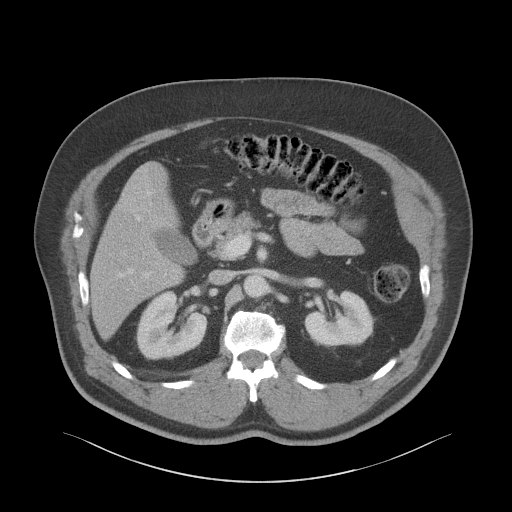
CT image; Image size 512x512
Kidney = [138,292,206,358], [305,291,371,345].
Liver = [90,165,181,334].